MR image

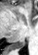
Posterior hippocampus: <box>11,40,25,47</box>.